Field of view 341x341 mm. Computed tomography. Slice index 98.

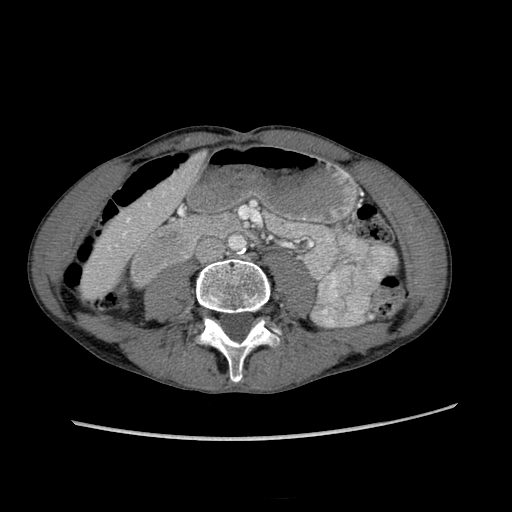
Liver: rect(82, 150, 204, 296).